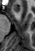 MRI slice

Segmented structures:
- anterior hippocampus: box=[12, 6, 19, 12]